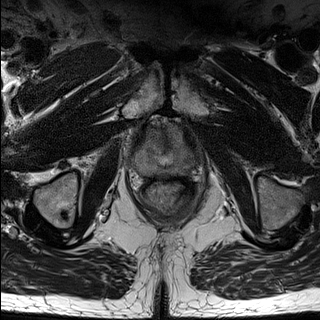
T2-weighted MR.
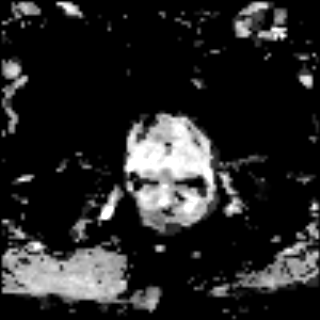
ADC MR image.
Image size 320x320. Pelvis.
{"prostate_peripheral_zone": ["[136,140,194,176]"], "prostate_transition_zone": ["[145,126,181,166]"]}